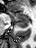 MRI slice; Hippocampus
posterior_hippocampus:
  - 16:22:29:28
anterior_hippocampus:
  - 7:11:29:22